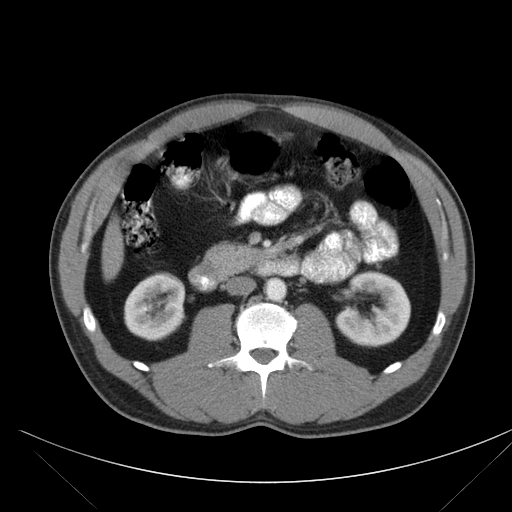

512x512 | CT slice
Segmented structures:
* pancreas: 204,242,247,270